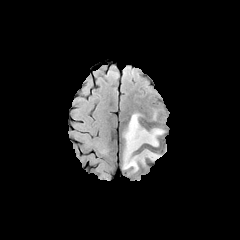
FLAIR MRI.
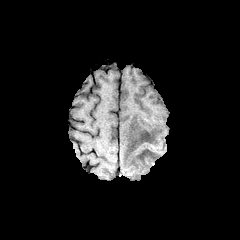
Same slice, T1-weighted MRI.
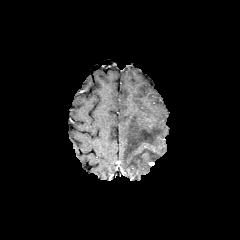
Post-contrast T1-weighted MR.
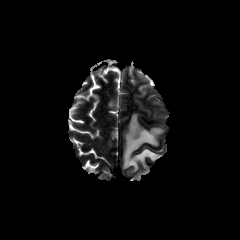
Same slice, T2-weighted magnetic resonance.
The edema appears at x1=124 y1=114 x2=163 y2=170.